37x52 | MR 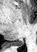 The posterior hippocampus lies within rect(10, 38, 21, 45).